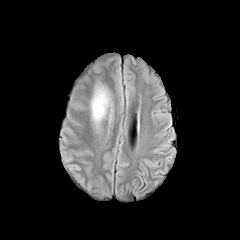
FLAIR MR image.
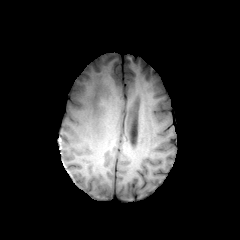
Same slice, T1-weighted magnetic resonance.
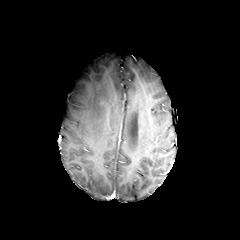
Same slice, post-contrast T1-weighted magnetic resonance.
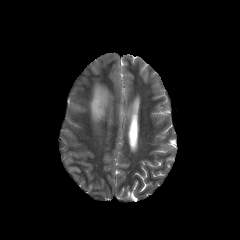
T2-weighted magnetic resonance.
240x240.
Edema at {"x1": 91, "y1": 88, "x2": 107, "y2": 121}.